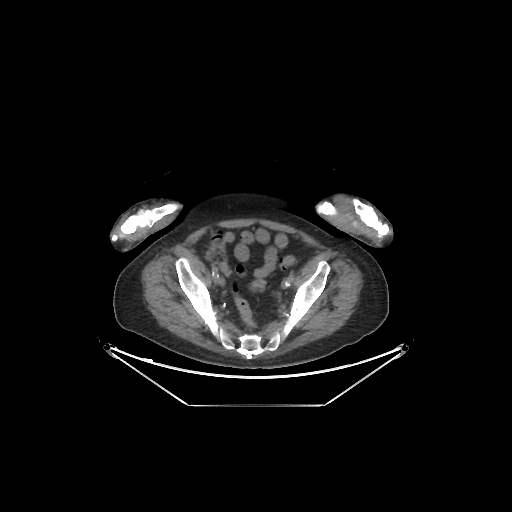
CT scan slice
Bone — l=175, t=258, r=329, b=358; l=317, t=202, r=337, b=215; l=353, t=199, r=388, b=237; l=112, t=204, r=178, b=240.